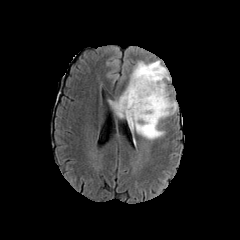
FLAIR magnetic resonance.
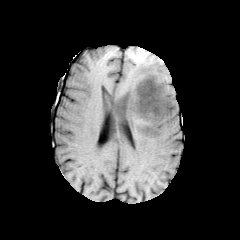
Same slice, T1-weighted magnetic resonance.
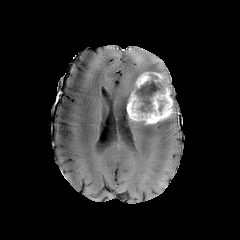
Post-contrast T1-weighted MR image.
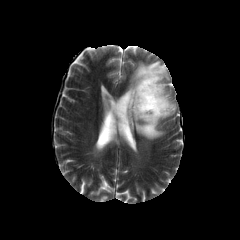
T2-weighted MRI.
<segmentation>
  <edema>[108,60,172,140]</edema>
  <enhancing_tumor>[125,72,173,125]</enhancing_tumor>
  <non-enhancing_tumor_core>[137,75,159,112]</non-enhancing_tumor_core>
</segmentation>